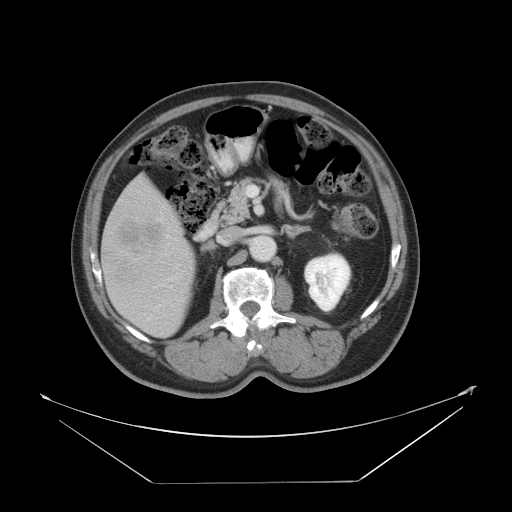

Abdomen, CT scan slice, Image size 512x512

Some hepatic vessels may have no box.
liver_tumor:
  - <box>118,222,164,247</box>
hepatic_vessel:
  - <box>177,264,180,267</box>
  - <box>169,271,183,280</box>
  - <box>170,286,171,287</box>
  - <box>166,229,176,240</box>
  - <box>163,315,164,316</box>
  - <box>148,315,153,319</box>
  - <box>154,304,162,311</box>